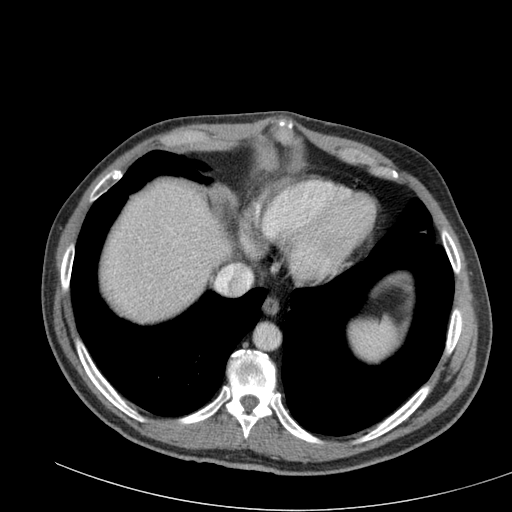

CT scan slice | Abdomen | 512x512 px
liver: (101,180,231,322)